CT image, Field of view 430 mm wide, 5.00 mm slice spacing

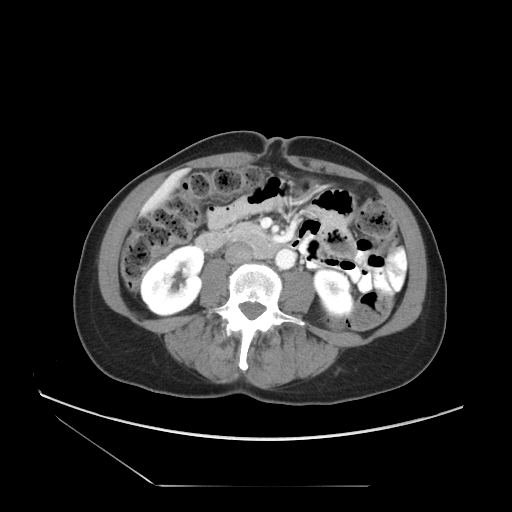

The pancreas lies within (233,222,262,236).